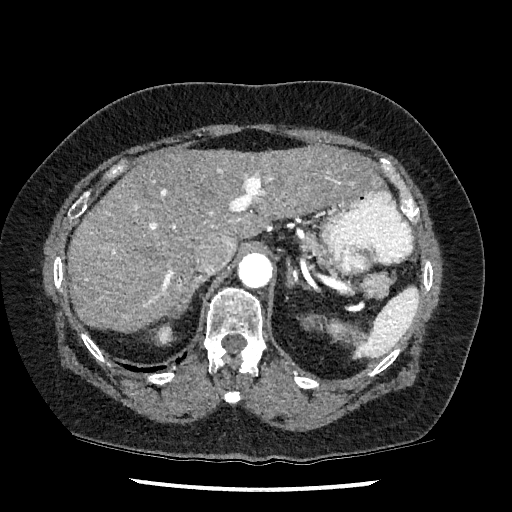
Computed tomography.

The liver is at (x1=67, y1=145, x2=385, y2=329). The kidney is bounded by (x1=158, y1=327, x2=170, y2=342).